Field of view 400 mm wide, 0.70 mm slice spacing; Computed tomography; Abdomen
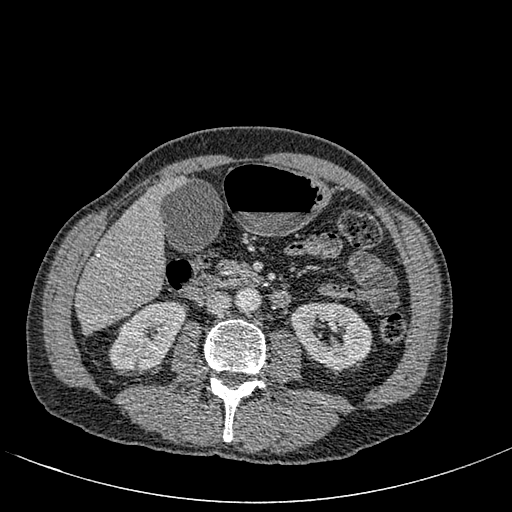
<segmentation>
  <liver>rect(76, 177, 186, 332)</liver>
  <kidney>rect(291, 303, 371, 370); rect(109, 302, 185, 370)</kidney>
</segmentation>